Head.
FLAIR MR image.
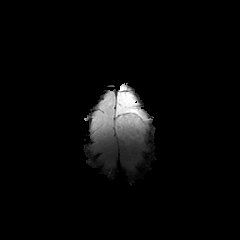
T1-weighted MR image.
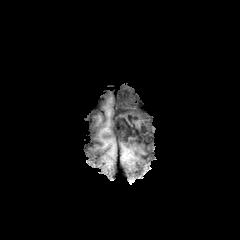
Post-contrast T1-weighted MR image.
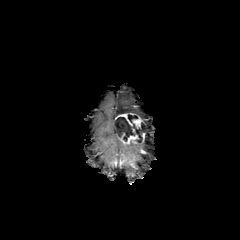
T2-weighted MRI.
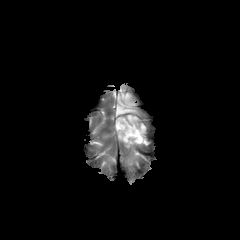
Annotated regions:
- non-enhancing tumor core: box(128, 114, 137, 123); box(114, 117, 145, 142)
- enhancing tumor: box(132, 115, 143, 128); box(115, 128, 139, 144); box(115, 113, 136, 126)
- edema: box(117, 92, 138, 114)